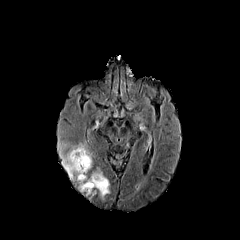
FLAIR MRI.
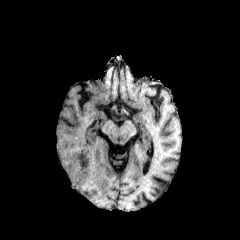
T1-weighted MR image.
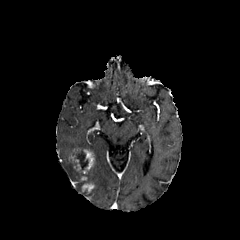
Post-contrast T1-weighted MR.
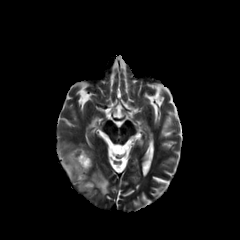
Same slice, T2-weighted MRI.
Brain, 240x240
<segmentation>
  <enhancing_tumor>x1=73, y1=148, x2=95, y2=173; x1=81, y1=182, x2=94, y2=192</enhancing_tumor>
  <edema>x1=58, y1=143, x2=110, y2=197</edema>
  <non-enhancing_tumor_core>x1=74, y1=150, x2=88, y2=168</non-enhancing_tumor_core>
</segmentation>